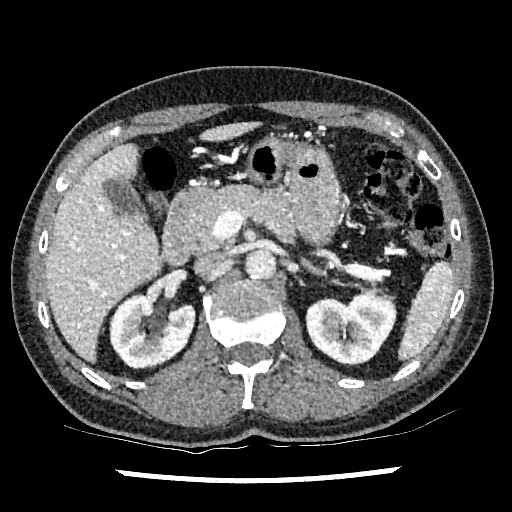 CT slice, Liver

Liver — {"x1": 46, "y1": 144, "x2": 163, "y2": 361}, {"x1": 200, "y1": 121, "x2": 259, "y2": 141}.
Kidney — {"x1": 307, "y1": 294, "x2": 394, "y2": 362}, {"x1": 111, "y1": 291, "x2": 194, "y2": 367}.